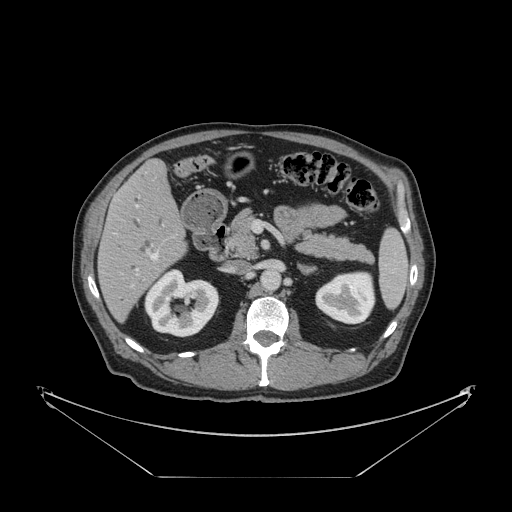
CT scan slice, Liver, 512x512
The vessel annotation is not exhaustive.
{"hepatic_vessel": ["[147, 251, 157, 260]", "[136, 205, 137, 206]", "[136, 269, 137, 275]", "[253, 221, 260, 230]"]}